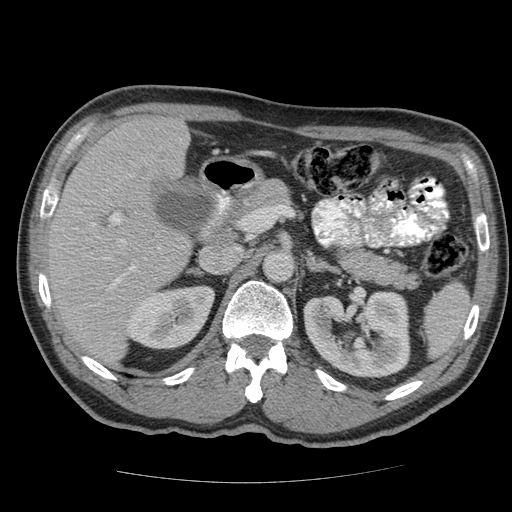
Computed tomography; Liver; 512x512 px
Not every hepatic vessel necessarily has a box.
3 hepatic vessel regions are bounded by 109, 280, 119, 289; 126, 266, 135, 273; 110, 213, 119, 223.